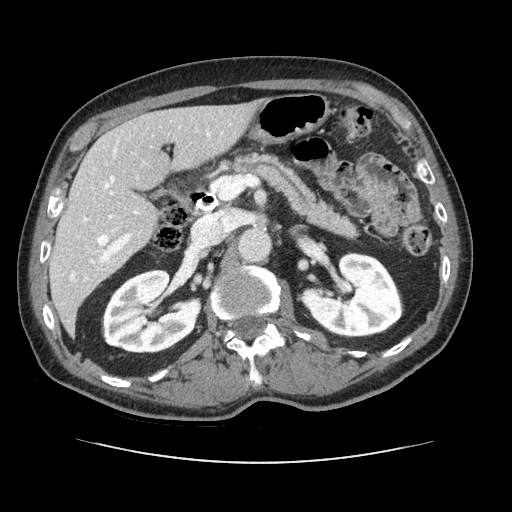
Image size 512x512. CT scan slice.
Pancreas: bounding box [x1=234, y1=153, x2=357, y2=237].